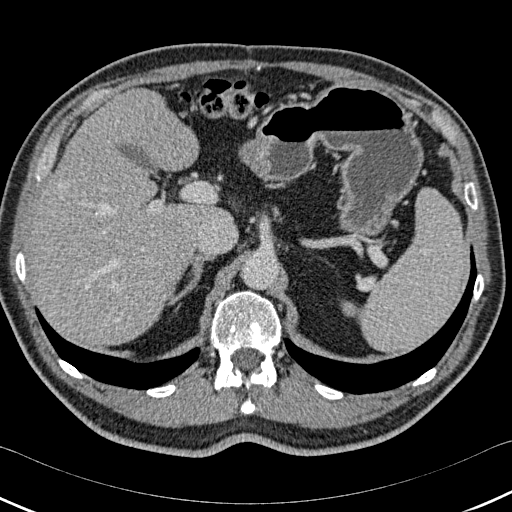

512x512 | CT image

<segmentation>
  <bone><box>58,359,82,378</box>, <box>474,274,483,300</box>, <box>315,384,342,399</box>, <box>464,182,477,209</box>, <box>211,291,280,389</box>, <box>413,368,436,385</box>, <box>147,385,175,397</box>, <box>13,252,25,281</box>, <box>241,398,254,413</box></bone>
  <liver><box>34,88,229,344</box></liver>
  <lung><box>35,306,200,389</box>, <box>284,246,476,394</box></lung>
</segmentation>